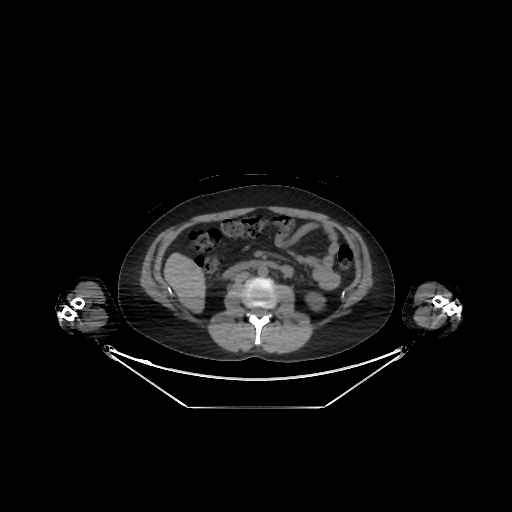

512x512. CT image. Abdomen. Kidney at 305:292:325:310.
Liver at 164:253:205:312.